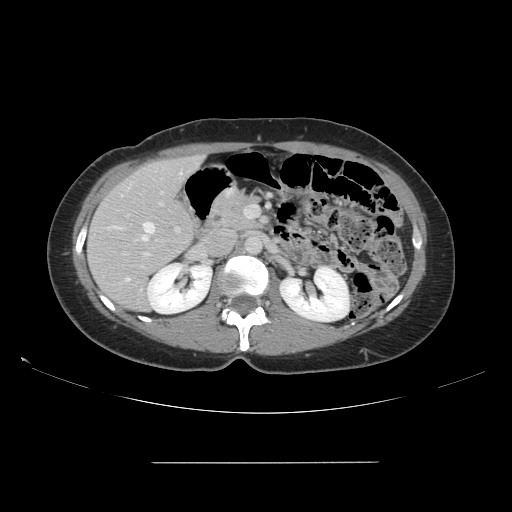

Liver; CT image; 512x512 px
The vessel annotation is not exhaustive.
<segmentation>
  <hepatic_vessel>x1=179 y1=169 x2=182 y2=179, x1=161 y1=192 x2=163 y2=194, x1=141 y1=222 x2=154 y2=240, x1=144 y1=252 x2=148 y2=255, x1=140 y1=289 x2=141 y2=291, x1=175 y1=227 x2=179 y2=231, x1=126 y1=215 x2=128 y2=216, x1=160 y1=202 x2=162 y2=205, x1=108 y1=226 x2=121 y2=229, x1=125 y1=278 x2=129 y2=281, x1=121 y1=195 x2=122 y2=196, x1=123 y1=254 x2=125 y2=255</hepatic_vessel>
</segmentation>